Brain; Field of view 240x240 mm; Slice 100/155
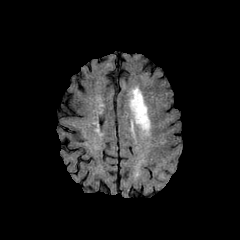
FLAIR MR.
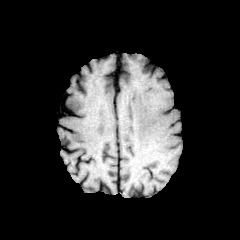
T1-weighted magnetic resonance of the same slice.
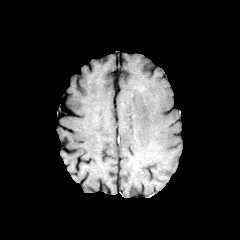
Same slice, post-contrast T1-weighted magnetic resonance.
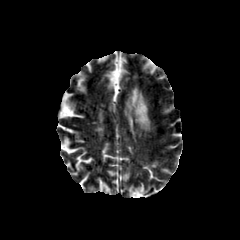
T2-weighted magnetic resonance of the same slice.
The edema is located at 129:87:150:133.